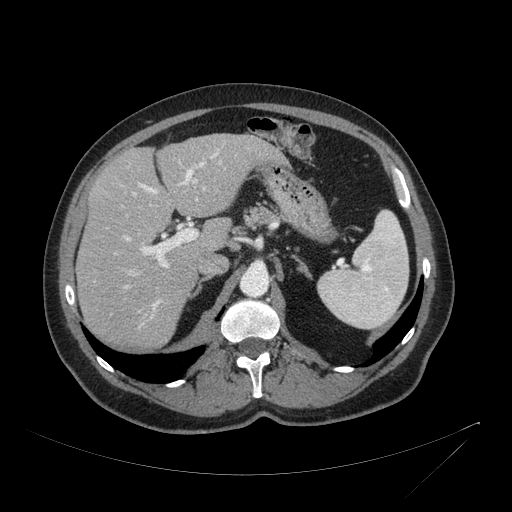
512x512 px; CT slice; Abdomen
<segmentation>
  <liver>rect(76, 134, 286, 347)</liver>
</segmentation>